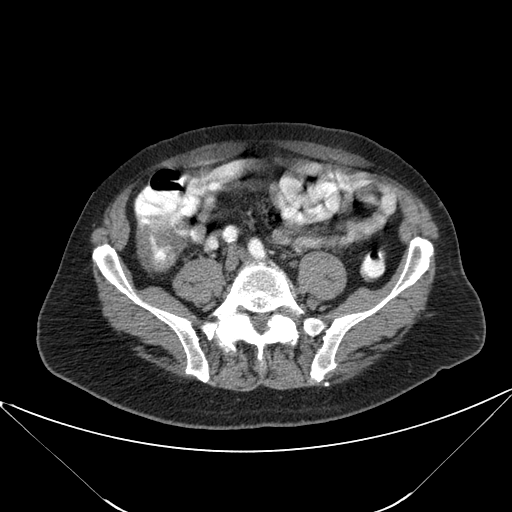 CT. <segmentation>
  <colon_tumor>{"x1": 137, "y1": 221, "x2": 185, "y2": 272}</colon_tumor>
</segmentation>